Abdomen. CT image. Slice 86 of 121. 512x512.
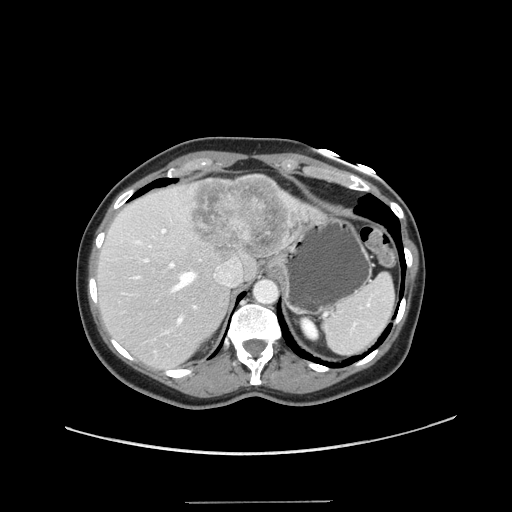

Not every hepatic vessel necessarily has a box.
Segmented structures:
- hepatic vessel: region(177, 317, 182, 322); region(162, 229, 165, 232); region(174, 272, 194, 289); region(170, 263, 173, 266); region(214, 257, 241, 287); region(134, 276, 139, 277); region(145, 259, 147, 260); region(193, 305, 195, 307)
- liver tumor: region(187, 176, 291, 258)